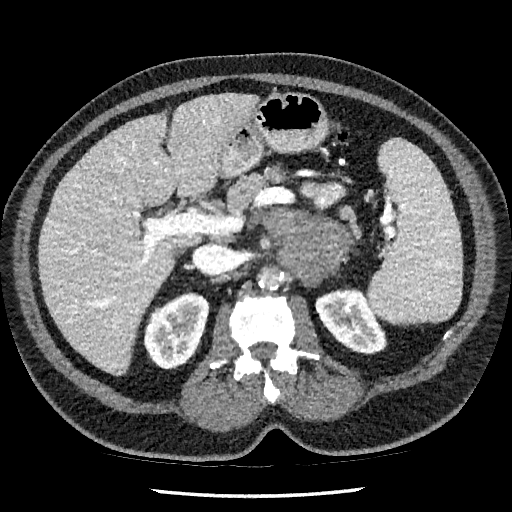 Computed tomography
Kidney = l=316, t=291, r=384, b=352; l=145, t=294, r=208, b=368.
Liver = l=40, t=94, r=258, b=373.